CT image | Field of view 400x400 mm

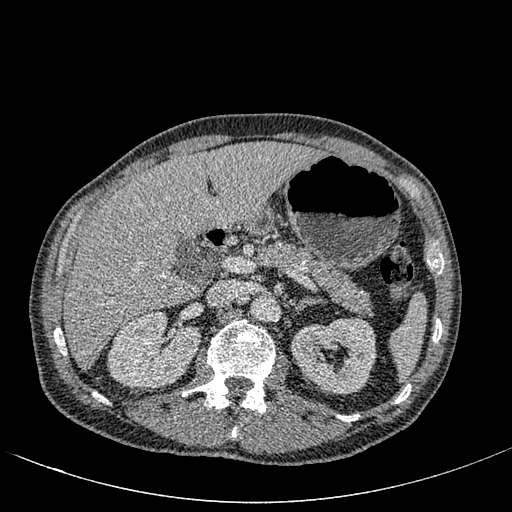 Segmented structures:
- kidney: box=[107, 311, 200, 387]; box=[291, 318, 375, 393]
- liver: box=[64, 142, 324, 369]